CT image
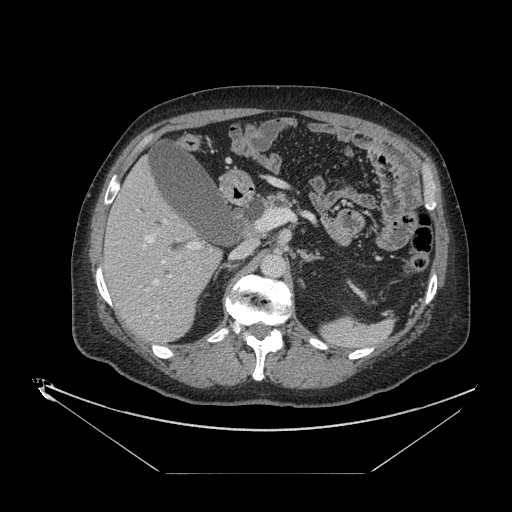

The pancreas is bounded by l=268, t=193, r=291, b=208.